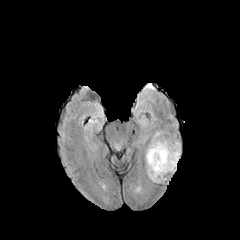
FLAIR MRI.
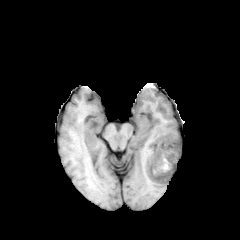
T1-weighted MRI.
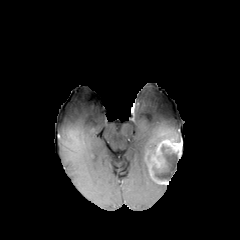
Post-contrast T1-weighted MR of the same slice.
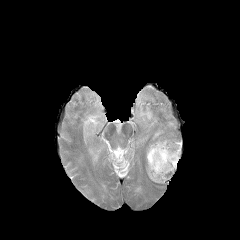
T2-weighted MR.
Image size 240x240
enhancing tumor: [x1=157, y1=140, x2=182, y2=157] | edema: [x1=139, y1=128, x2=167, y2=159] | non-enhancing tumor core: [x1=146, y1=144, x2=179, y2=185]